Slice index 162, Computed tomography, Field of view 344x344 mm
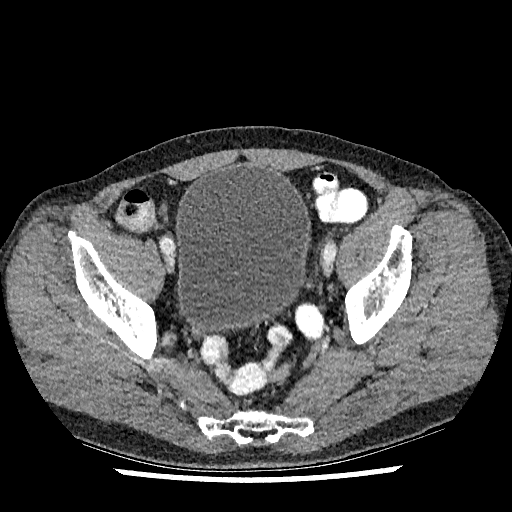
<segmentation>
  <urinary_bladder><box>178,165,309,332</box></urinary_bladder>
</segmentation>